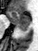 MR | 38x51
The posterior hippocampus is bounded by l=17, t=26, r=28, b=31. The anterior hippocampus appears at l=8, t=11, r=30, b=25.